CT; Liver

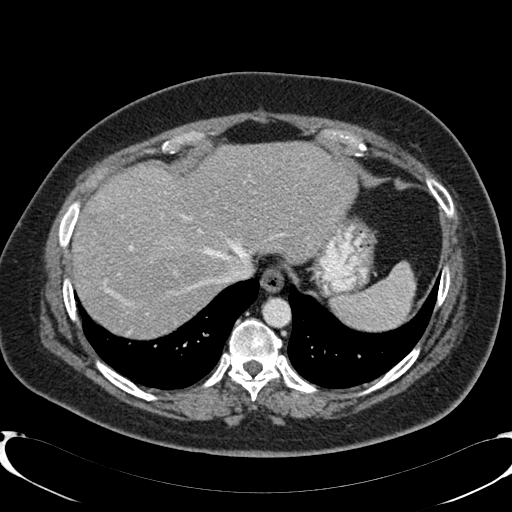

Segmented structures:
- liver: rect(73, 143, 355, 336)